CT slice | 512x512 px | Abdomen
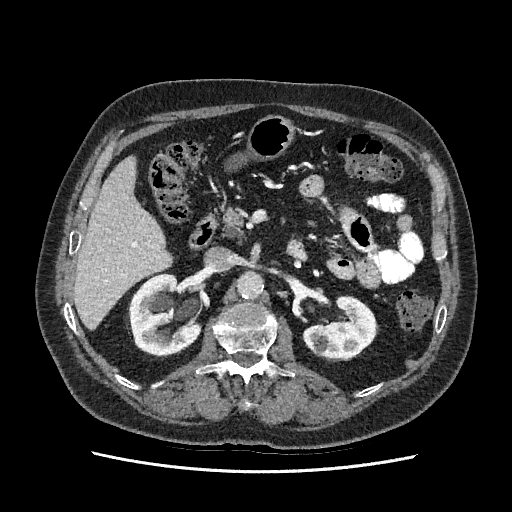 2 kidney regions are located at 130,275,199,354; 304,295,375,357. The liver is at 75,158,171,328.